FLAIR magnetic resonance.
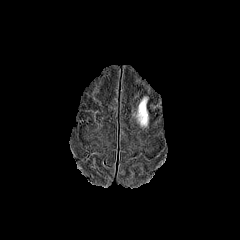
T1-weighted MR image.
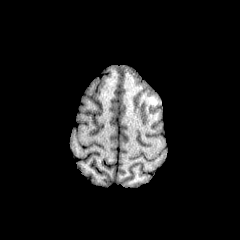
Post-contrast T1-weighted magnetic resonance.
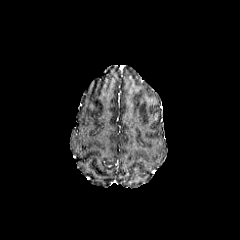
T2-weighted MR image.
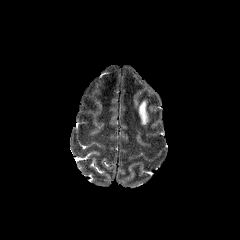
Head
Edema: (137, 97, 147, 126).